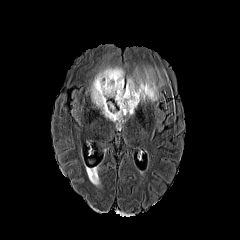
FLAIR magnetic resonance.
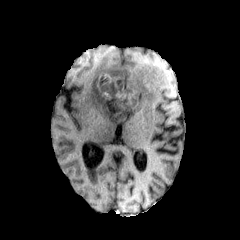
T1-weighted MRI of the same slice.
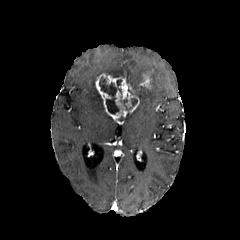
Post-contrast T1-weighted MR.
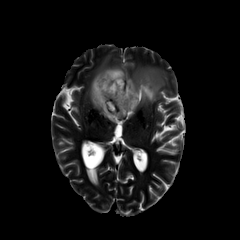
T2-weighted MR.
Annotated regions:
• non-enhancing tumor core: 123,97,132,114; 99,75,119,115
• enhancing tumor: 95,73,139,123; 140,73,152,89
• edema: 86,55,124,121; 127,64,168,108